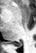

Medial temporal lobe; Magnetic resonance; Image size 36x53

The posterior hippocampus is at x1=13, y1=43, x2=21, y2=47.